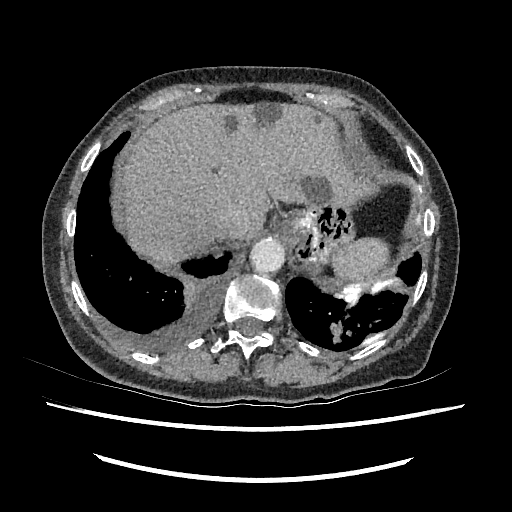 Abdomen. CT slice. {
  "liver_lesion": [
    "region(254, 104, 280, 124)",
    "region(224, 113, 236, 131)",
    "region(283, 176, 332, 202)"
  ],
  "liver": [
    "region(122, 104, 358, 263)"
  ]
}